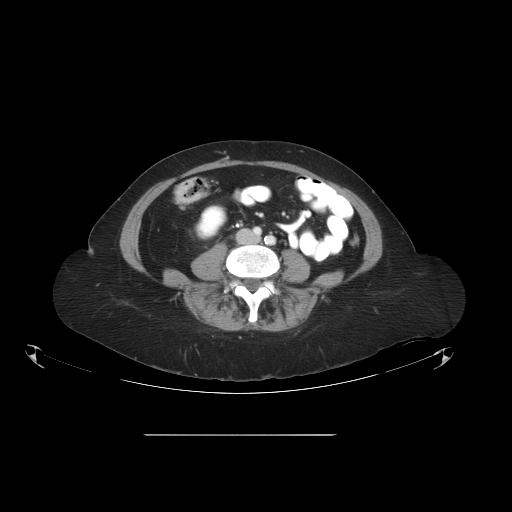 512x512. CT slice.

Colon tumor at bbox=[173, 177, 206, 205].